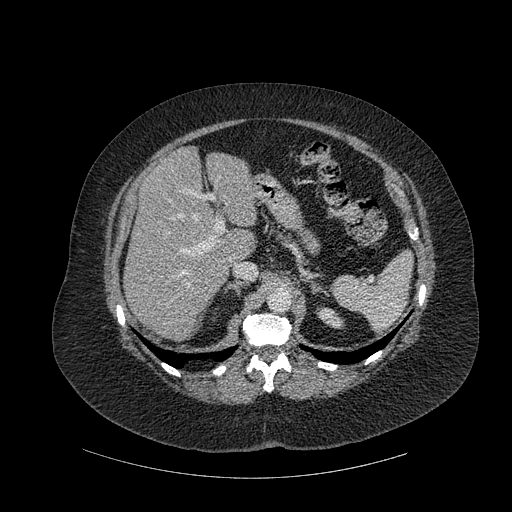 Abdomen. CT. Kidney = [319,308,340,326].
Liver = [207,153,256,226], [124,145,255,341].
Lung = [300,327,398,363], [140,337,236,368].
Bone = [116,305,124,325], [365,351,381,364], [318,362,336,370], [418,285,425,304], [243,314,291,345], [161,363,180,376], [213,366,225,375], [409,228,417,239], [247,353,290,391].